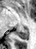

36x49, MR, Hippocampus

Annotated regions:
* posterior hippocampus: bbox(13, 29, 28, 39)